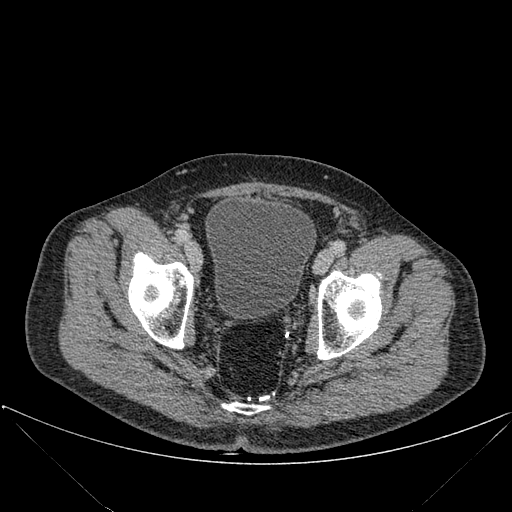

CT
Bone at <bbox>222, 402, 269, 414</bbox>, <bbox>128, 252, 193, 348</bbox>, <bbox>317, 271, 381, 359</bbox>.
Urinary bladder at <bbox>205, 196, 316, 319</bbox>.